FLAIR magnetic resonance.
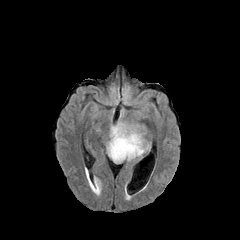
T1-weighted MRI.
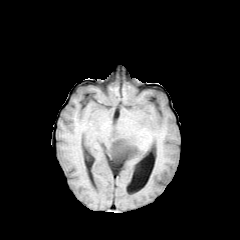
Post-contrast T1-weighted magnetic resonance.
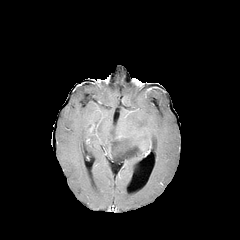
T2-weighted MR.
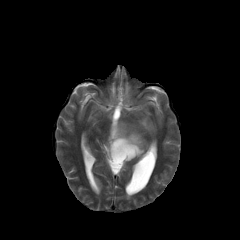
240x240 | Head
2 edema regions are bounded by region(107, 86, 132, 106); region(104, 107, 152, 162). The non-enhancing tumor core lies within region(110, 138, 137, 163).